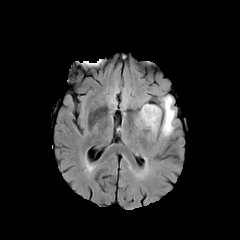
FLAIR MRI.
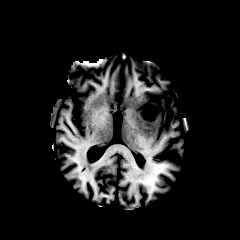
T1-weighted MR.
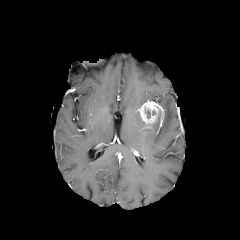
Same slice, post-contrast T1-weighted MRI.
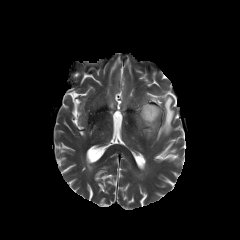
T2-weighted MR image.
240x240 px
2 edema regions appear at bbox=[146, 110, 161, 131]; bbox=[161, 95, 174, 135]. The enhancing tumor appears at bbox=[140, 103, 161, 124].